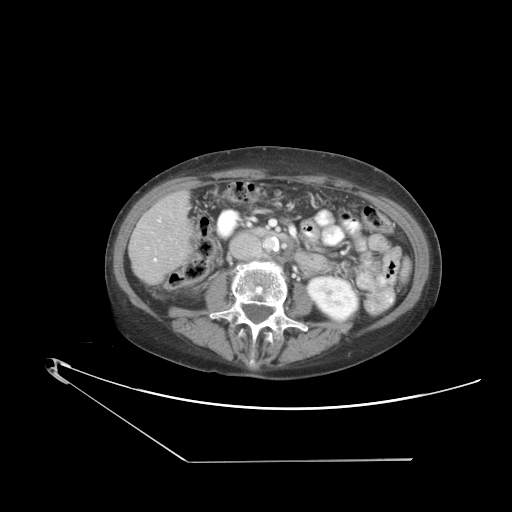
CT, Liver
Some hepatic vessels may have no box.
Hepatic vessel: bounding box box=[158, 219, 160, 221]; box=[154, 258, 156, 261].